FLAIR MRI.
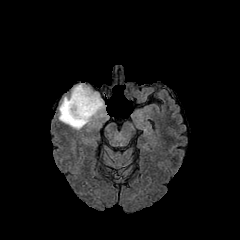
T1-weighted magnetic resonance.
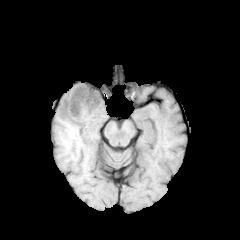
Post-contrast T1-weighted MR.
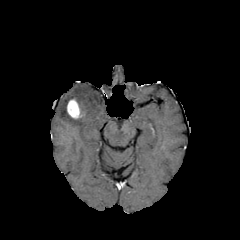
T2-weighted MR.
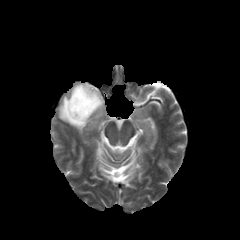
240x240
The edema is bounded by left=58, top=83, right=105, bottom=129. The enhancing tumor is located at left=66, top=99, right=85, bottom=118.